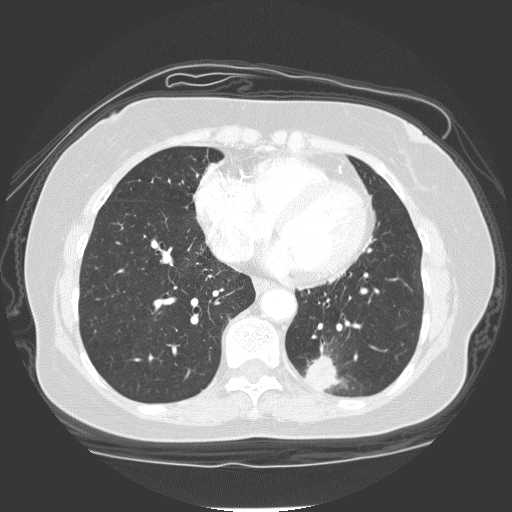 Thorax. Image size 512x512. CT image. The lung tumor is at (304,356,347,390).